Slice index 294 | CT slice | Image size 512x512 | Abdomen
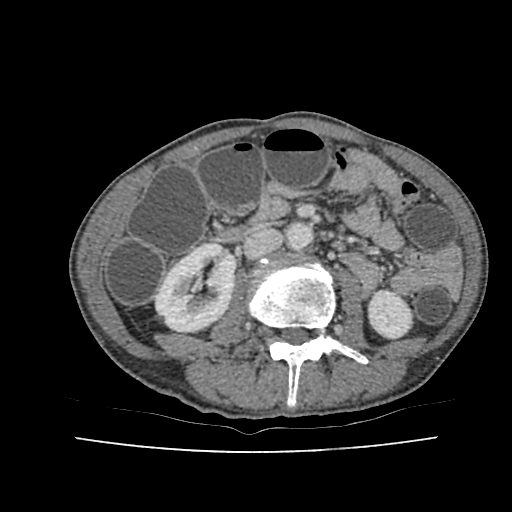

Kidney — bbox=[156, 244, 235, 331]; bbox=[369, 291, 410, 337].